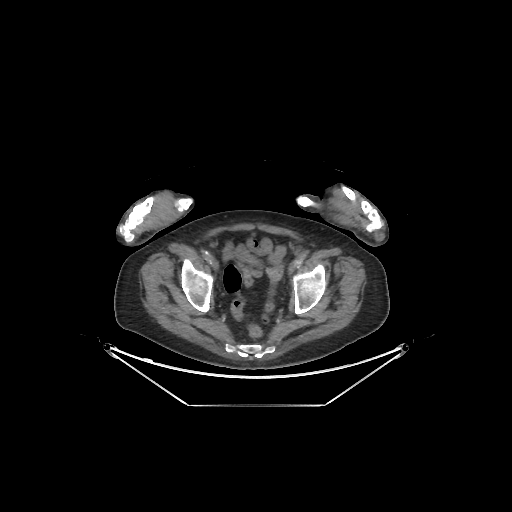
Computed tomography | 512x512 px
bone: box(342, 186, 383, 231); box(293, 264, 325, 314); box(181, 259, 212, 312); box(297, 196, 315, 206); box(120, 197, 153, 240); box(226, 344, 274, 357); box(175, 199, 192, 210)